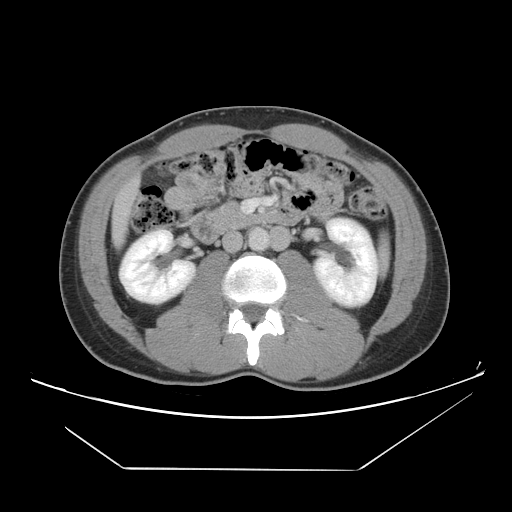 CT

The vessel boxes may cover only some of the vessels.
The hepatic vessel appears at box(124, 210, 126, 213).